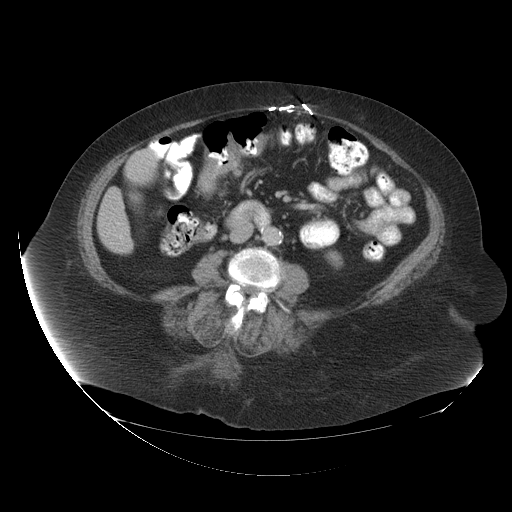
CT image
Colon tumor — <box>198,143,240,193</box>.